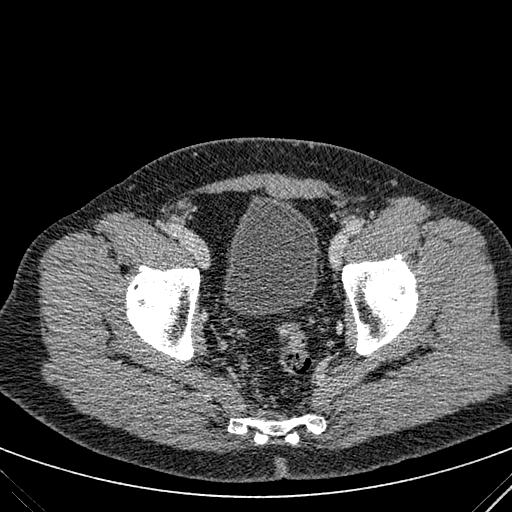 CT

urinary_bladder:
  - [x1=222, y1=197, x2=321, y2=316]